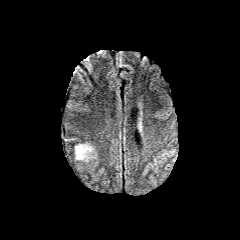
FLAIR MR image.
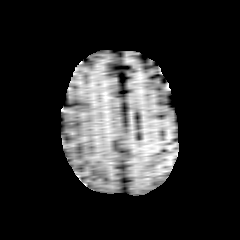
T1-weighted MRI.
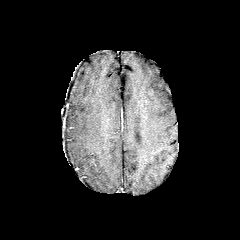
Post-contrast T1-weighted magnetic resonance of the same slice.
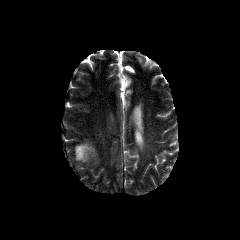
Same slice, T2-weighted MRI.
The edema is at rect(74, 142, 95, 160).